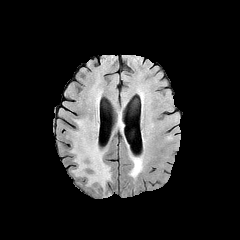
FLAIR MR image.
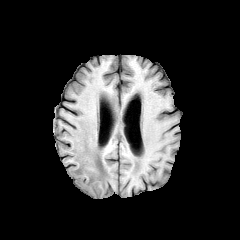
Same slice, T1-weighted MR image.
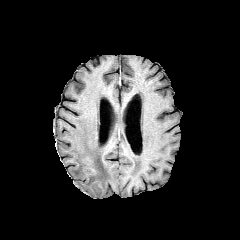
Post-contrast T1-weighted MR.
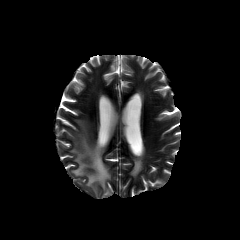
T2-weighted MR image of the same slice.
Brain
2 edema regions are bounded by [x1=129, y1=156, x2=143, y2=179], [x1=70, y1=118, x2=111, y2=189].